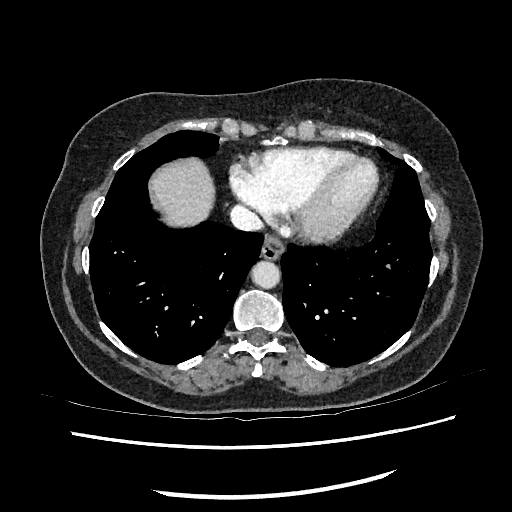 CT.

Segmented structures:
- liver: (152, 159, 213, 227)